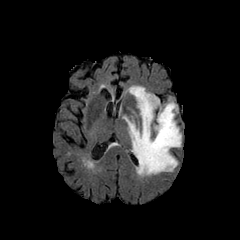
FLAIR MRI.
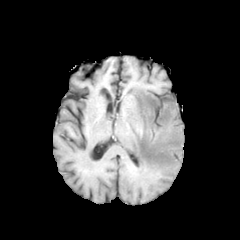
Same slice, T1-weighted magnetic resonance.
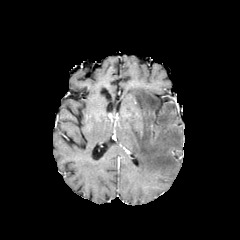
Post-contrast T1-weighted MRI of the same slice.
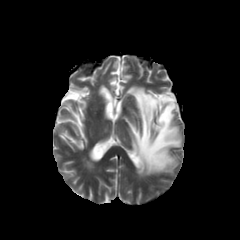
Same slice, T2-weighted MRI.
Head
The edema appears at (x1=122, y1=85, x2=182, y2=176).